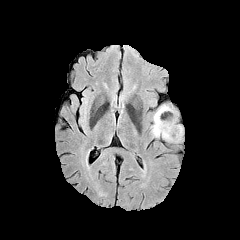
FLAIR MRI.
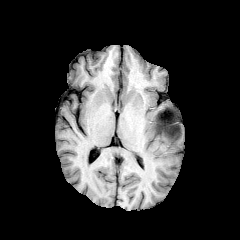
T1-weighted MR.
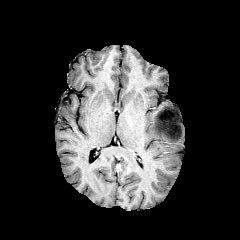
Same slice, post-contrast T1-weighted MR image.
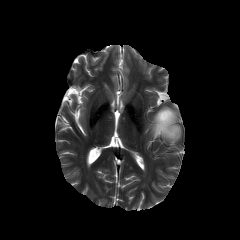
T2-weighted MRI of the same slice.
Non-enhancing tumor core = [158, 113, 180, 138].
Edema = [150, 105, 182, 142].